Abdomen, CT image, Image size 512x512
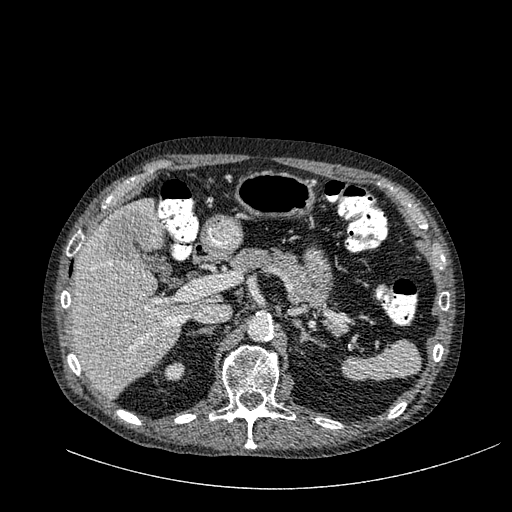
Kidney: bounding box box=[164, 362, 184, 380].
Liver lesion: bounding box box=[104, 211, 152, 264].
Liver: bounding box box=[71, 199, 221, 397].